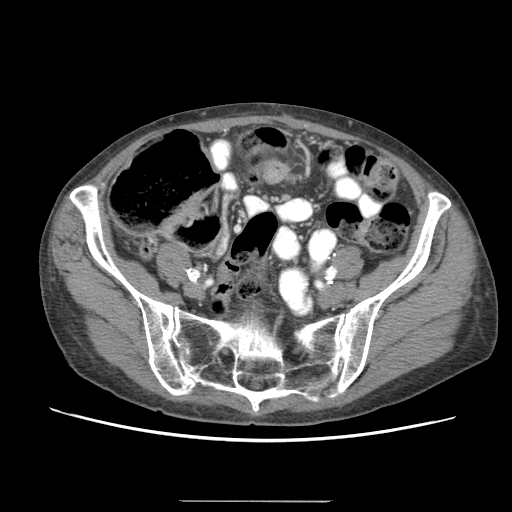
Computed tomography. 512x512.
Findings:
- colon tumor: box=[263, 161, 289, 184]